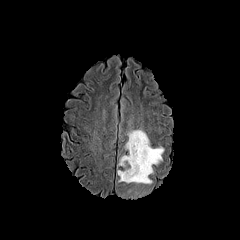
FLAIR MRI.
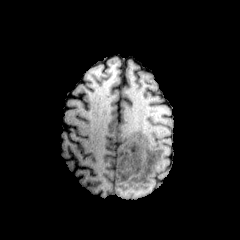
T1-weighted MRI.
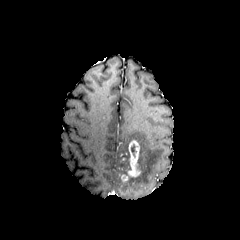
Post-contrast T1-weighted MR.
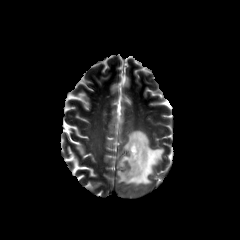
T2-weighted magnetic resonance.
Head. 240x240 px.
edema: x1=118, y1=129, x2=163, y2=198 | enhancing tumor: x1=119, y1=141, x2=141, y2=181